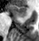 39x41, MR
The anterior hippocampus is located at (12, 5, 26, 17).